Heart | 320x320 px | Magnetic resonance
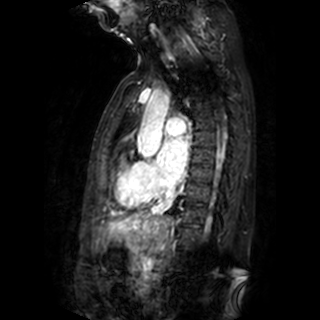
The left atrium appears at [x1=159, y1=138, x2=187, y2=180].